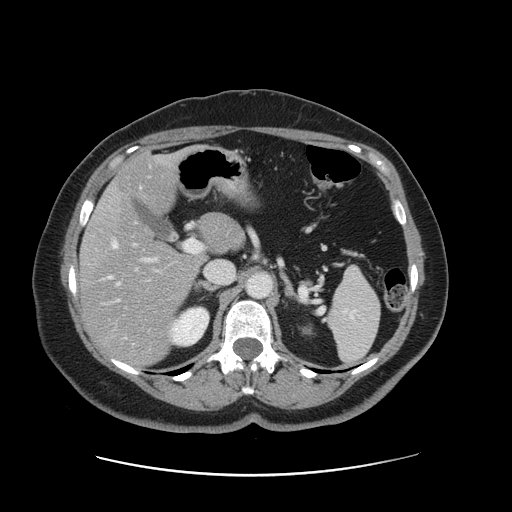 Image size 512x512 | CT image
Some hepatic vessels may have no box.
Hepatic vessel = 134, 243, 136, 245; 117, 282, 120, 285; 116, 299, 119, 301; 144, 257, 157, 261; 105, 275, 112, 278; 112, 241, 117, 247; 156, 270, 158, 271.